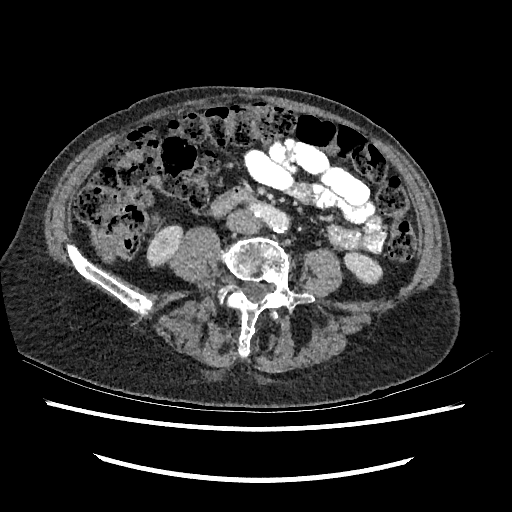

CT image

2 kidney regions are located at [345, 253, 381, 282], [149, 228, 181, 260].